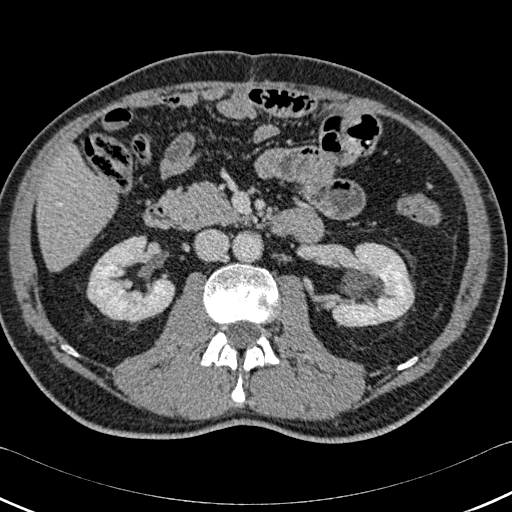 Computed tomography

Segmented structures:
• kidney: <bbox>333, 243, 413, 325</bbox>, <bbox>88, 237, 173, 320</bbox>
• liver: <bbox>37, 148, 116, 269</bbox>
• bone: <bbox>231, 374, 244, 403</bbox>, <bbox>203, 264, 278, 323</bbox>, <bbox>243, 336, 278, 371</bbox>, <bbox>398, 357, 416, 369</bbox>, <bbox>62, 346, 77, 356</bbox>, <bbox>201, 332, 236, 369</bbox>